FLAIR magnetic resonance.
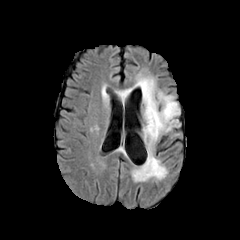
T1-weighted MR image.
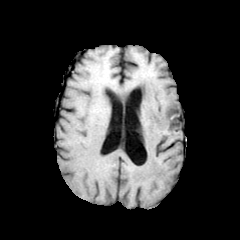
Post-contrast T1-weighted magnetic resonance.
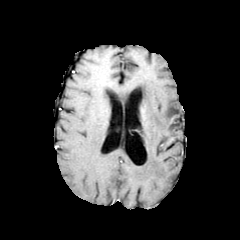
T2-weighted MR image.
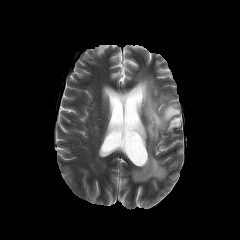
240x240
- edema: <box>132,75,180,181</box>, <box>117,88,132,101</box>